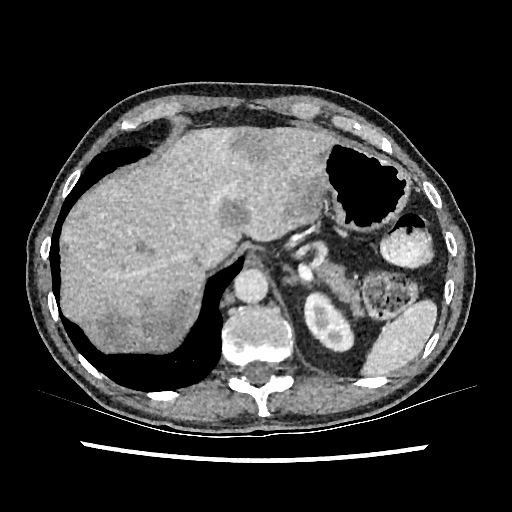 CT, Abdomen

Kidney: bounding box <bbox>305, 294, 352, 350</bbox>.
Liver: bounding box <bbox>62, 127, 334, 324</bbox>.
Hepatic lesion: bounding box <bbox>286, 172, 325, 223</bbox>, <bbox>83, 290, 198, 351</bbox>, <bbox>215, 197, 250, 229</bbox>, <bbox>62, 243, 68, 259</bbox>, <bbox>316, 148, 329, 163</bbox>, <bbox>229, 128, 278, 162</bbox>, <bbox>135, 241, 154, 254</bbox>.